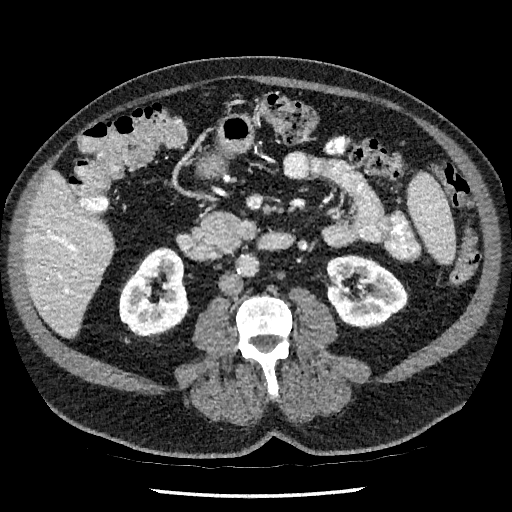 CT scan slice
<segmentation>
  <liver>l=24, t=170, r=113, b=337</liver>
  <kidney>l=327, t=256, r=406, b=325; l=120, t=250, r=187, b=335</kidney>
</segmentation>